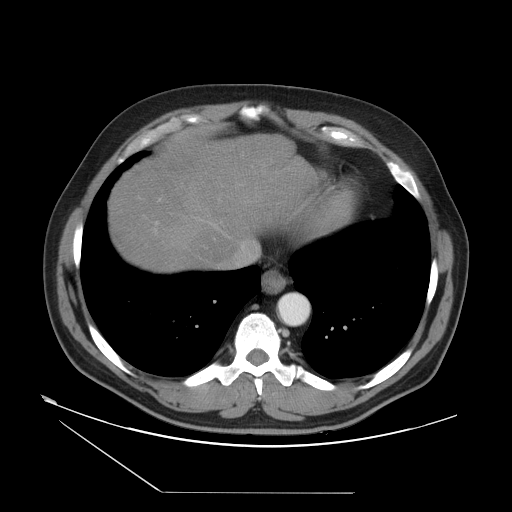
Liver, CT image

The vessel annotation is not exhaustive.
Hepatic vessel = {"x1": 155, "y1": 223, "x2": 157, "y2": 225}, {"x1": 240, "y1": 243, "x2": 243, "y2": 247}.